512x512 px | Slice 165 of 245 | CT image

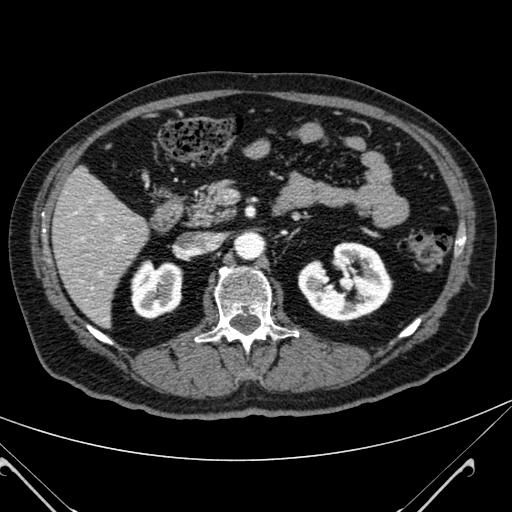

Annotated regions:
• liver: l=50, t=175, r=145, b=324
• kidney: l=132, t=262, r=180, b=317; l=299, t=243, r=390, b=319